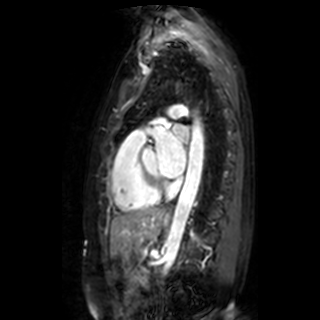

MRI slice; Cardiac
The left atrium lies within rect(155, 125, 188, 177).